CT image. Field of view 328x328 mm. 512x512. Slice 479/751. 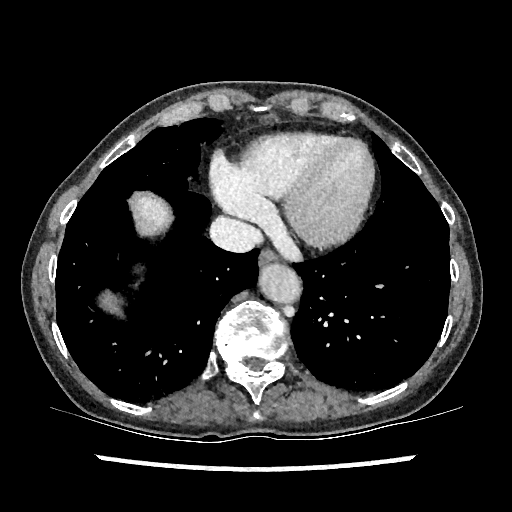
liver: {"x1": 134, "y1": 194, "x2": 168, "y2": 234}